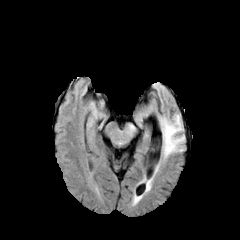
FLAIR MR.
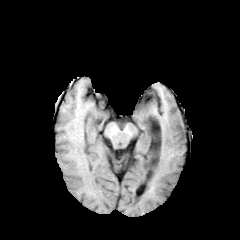
T1-weighted magnetic resonance.
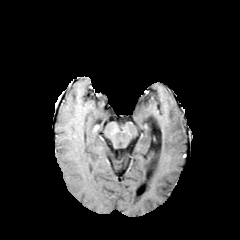
Post-contrast T1-weighted magnetic resonance of the same slice.
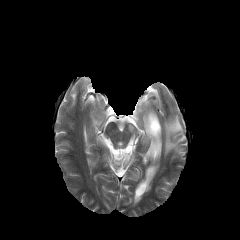
T2-weighted MR image.
Image size 240x240.
The edema is located at [161, 116, 183, 157].